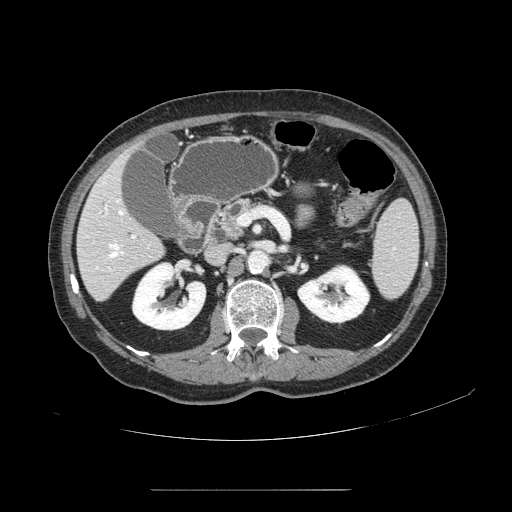

Abdomen | Image size 512x512 | Computed tomography

pancreas: l=220, t=198, r=256, b=239